FLAIR MR.
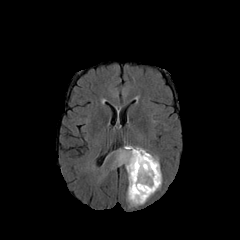
T1-weighted MR.
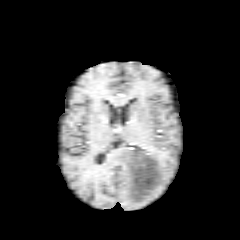
Post-contrast T1-weighted MR image.
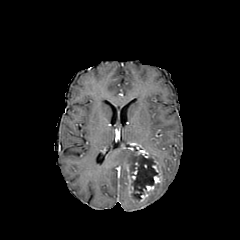
T2-weighted MRI.
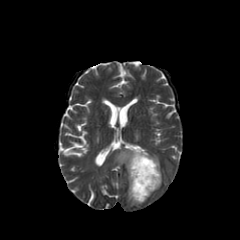
240x240
non-enhancing_tumor_core:
  - rect(126, 149, 158, 203)
enhancing_tumor:
  - rect(140, 160, 161, 201)
  - rect(129, 143, 154, 159)
  - rect(131, 162, 138, 179)
edema:
  - rect(127, 183, 161, 206)
  - rect(114, 146, 133, 169)
  - rect(140, 147, 159, 165)